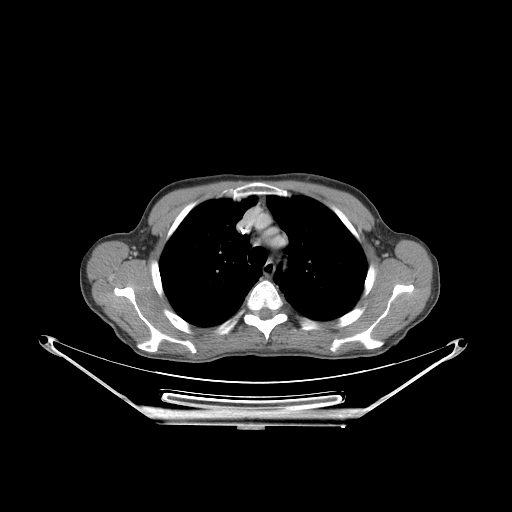
Chest | CT slice
Lung — 266 195 367 320, 159 196 261 326.
Bone — 244 281 286 338, 365 276 373 293, 169 205 190 233, 219 324 233 333, 303 323 315 329, 339 309 363 326, 331 285 413 349, 165 310 188 332, 233 183 264 197, 151 262 161 294, 114 287 195 352.